240x240, Head
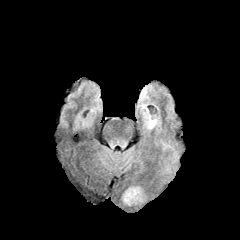
FLAIR MR.
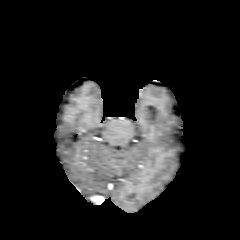
Same slice, T1-weighted MR.
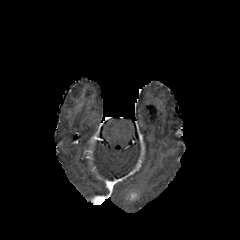
Post-contrast T1-weighted magnetic resonance of the same slice.
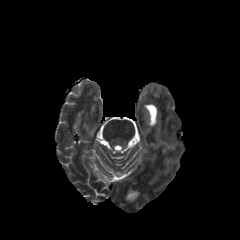
T2-weighted MR.
<segmentation>
  <enhancing_tumor>124, 187, 141, 202</enhancing_tumor>
</segmentation>